Image size 512x512; Slice 57/260; CT scan slice

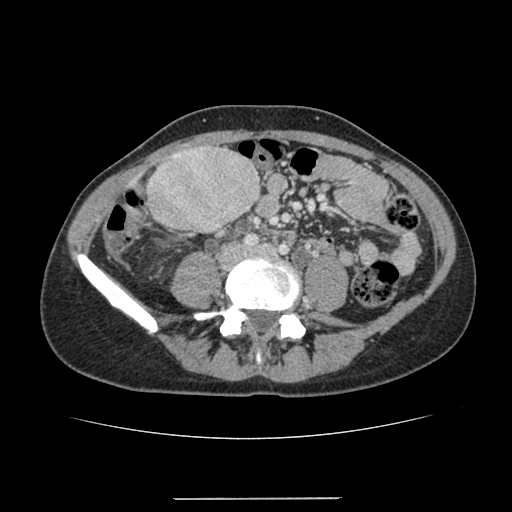

Findings:
- liver lesion: (left=147, top=146, right=260, bottom=231)
- liver: (left=126, top=173, right=141, bottom=187)